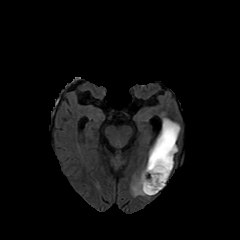
FLAIR magnetic resonance.
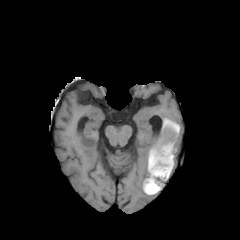
Same slice, T1-weighted MRI.
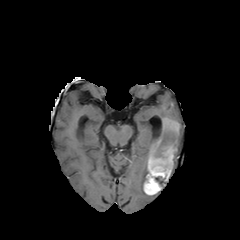
Same slice, post-contrast T1-weighted MR image.
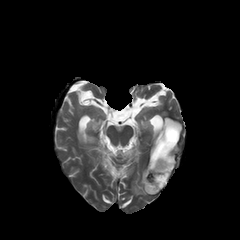
Same slice, T2-weighted MRI.
240x240 px
Enhancing tumor: bounding box l=163, t=122, r=178, b=133; l=144, t=176, r=159, b=193; l=148, t=154, r=168, b=177; l=162, t=145, r=171, b=156.
Edema: bounding box l=174, t=132, r=180, b=153; l=131, t=162, r=147, b=195.
Non-enhancing tumor core: bounding box l=143, t=168, r=151, b=189; l=152, t=176, r=166, b=189; l=148, t=126, r=179, b=175.